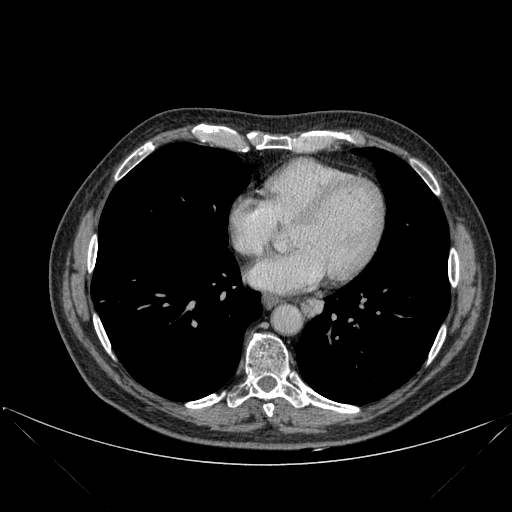 Computed tomography, Thorax
* lung: (297, 147, 450, 403), (91, 143, 262, 401)
* bone: (87, 235, 97, 271), (115, 143, 152, 179), (448, 249, 458, 286), (263, 403, 273, 416), (304, 131, 352, 140), (228, 333, 358, 412), (93, 316, 110, 352), (424, 168, 439, 194), (257, 135, 291, 148), (428, 327, 445, 363), (186, 393, 224, 408)